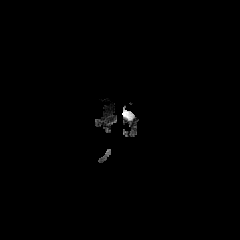
FLAIR MR image.
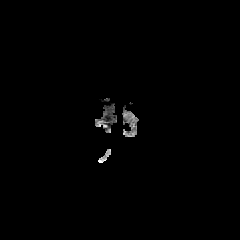
T1-weighted MR image of the same slice.
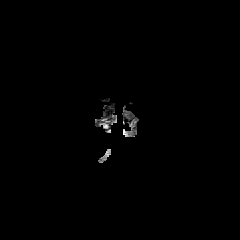
Same slice, post-contrast T1-weighted MRI.
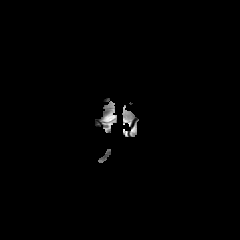
T2-weighted MRI.
Brain
Edema = (124,110,133,119).